Brain, 240x240 px, Slice 88 of 155
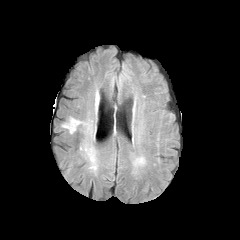
FLAIR magnetic resonance.
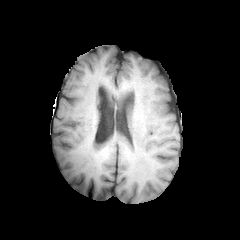
T1-weighted magnetic resonance of the same slice.
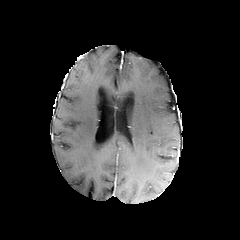
Post-contrast T1-weighted magnetic resonance.
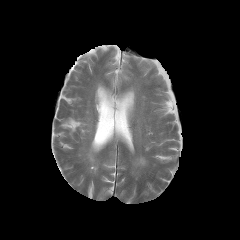
Same slice, T2-weighted MR image.
edema: x1=133, y1=156, x2=146, y2=167